Slice 15 of 34. CT image.

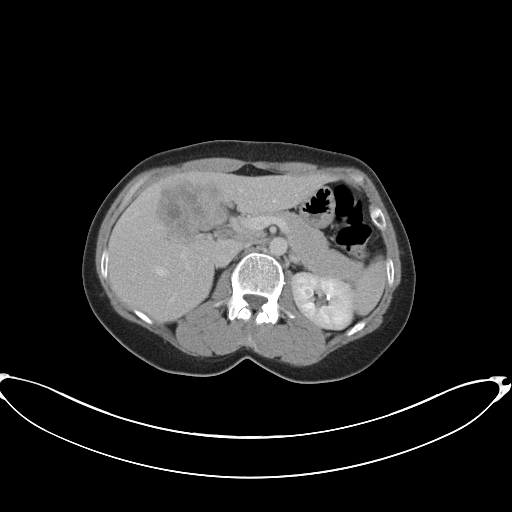
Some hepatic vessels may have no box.
{
  "liver_tumor": [
    "(159,181,227,239)"
  ],
  "hepatic_vessel": [
    "(155,266,164,275)",
    "(181,252,185,258)"
  ]
}